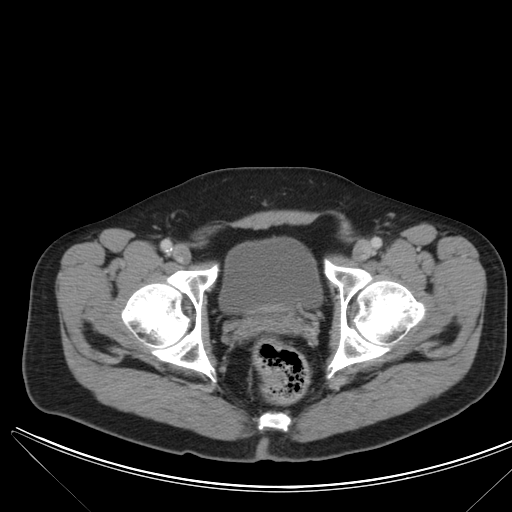

512x512; CT

<segmentation>
  <colon_tumor>(x1=263, y1=369, x2=283, y2=386)</colon_tumor>
</segmentation>